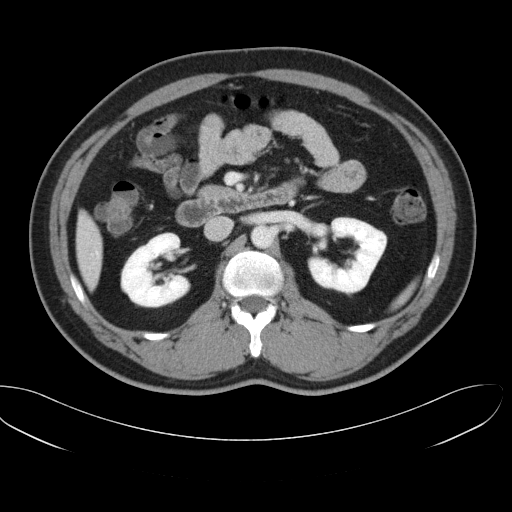
Liver | CT scan slice

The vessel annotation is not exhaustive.
hepatic_vessel:
  - 92 251 98 256